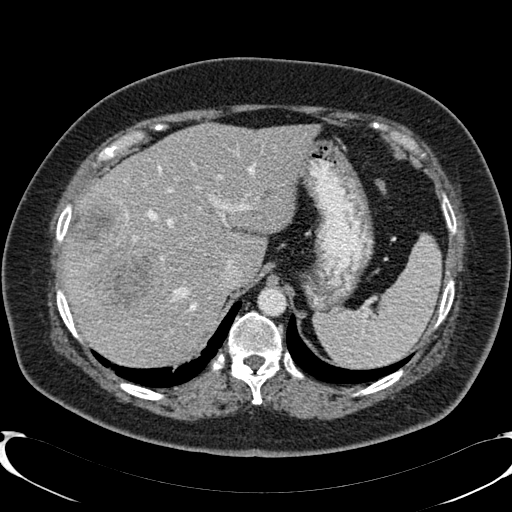

CT slice
hepatic lesion: 70, 204, 115, 251; 91, 246, 159, 316; 262, 189, 275, 199 | liver: 64, 124, 320, 366